Computed tomography. 512x512.

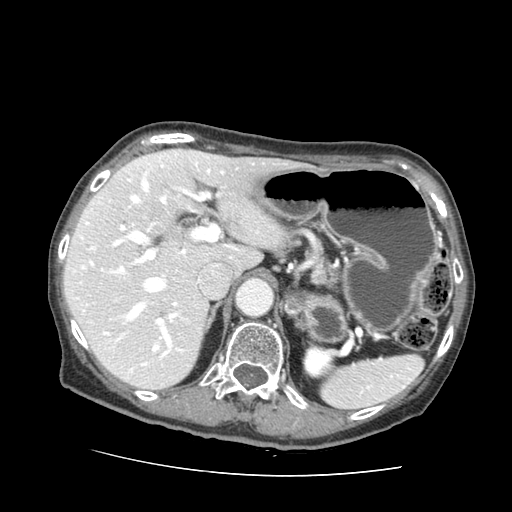 Pancreas — <bbox>312, 247, 343, 295</bbox>.